Field of view 240 mm wide, 1.00 mm slice spacing; 240x240; Slice 106 of 155
FLAIR MR.
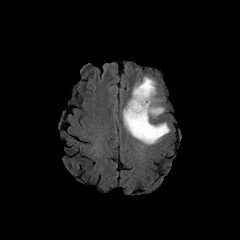
T1-weighted MR image.
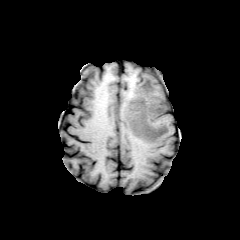
Post-contrast T1-weighted MR.
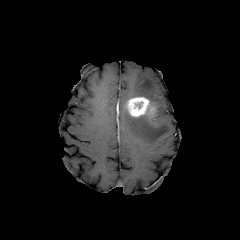
T2-weighted magnetic resonance.
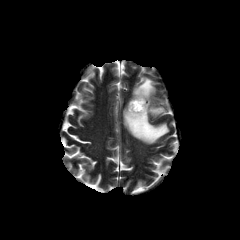
edema: 157:106:164:115, 122:108:169:144, 130:77:156:105 | enhancing tumor: 125:97:157:119